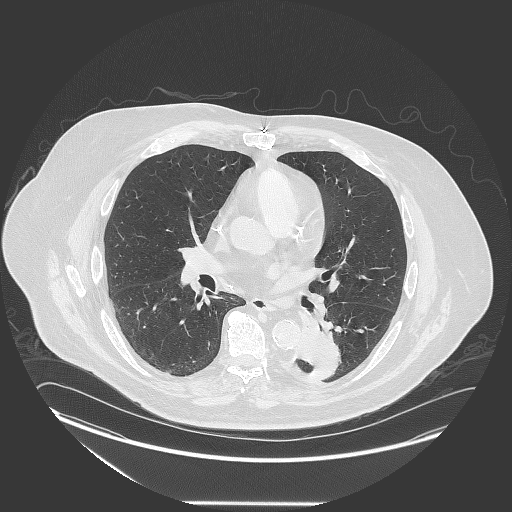

Thorax. CT slice.
<segmentation>
  <lung_tumor>[x1=296, y1=304, x2=342, y2=380]</lung_tumor>
</segmentation>